Slice 79/155 | Image size 240x240 | Brain
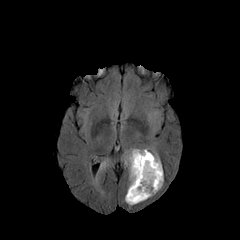
FLAIR MR.
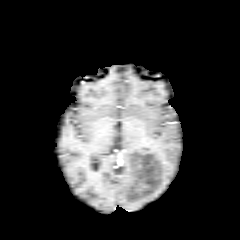
T1-weighted MR image of the same slice.
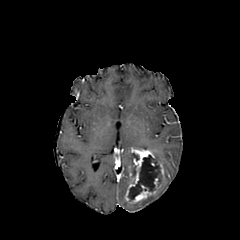
Post-contrast T1-weighted MR image of the same slice.
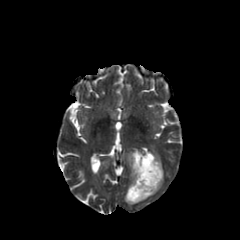
T2-weighted MRI.
<segmentation>
  <edema><box>98,160,108,170</box>, <box>124,174,163,205</box>, <box>130,147,161,164</box>, <box>123,150,134,190</box></edema>
  <non-enhancing_tumor_core><box>128,155,161,200</box></non-enhancing_tumor_core>
  <enhancing_tumor><box>154,176,159,190</box>, <box>131,185,154,202</box>, <box>126,149,154,200</box></enhancing_tumor>
</segmentation>